Magnetic resonance; Heart; 320x320 px
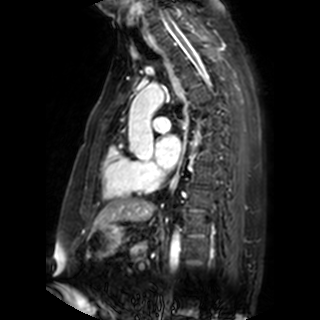
Annotated regions:
* left atrium: bbox=[155, 135, 180, 169]